CT scan slice; 512x512 px; Slice 576 of 986 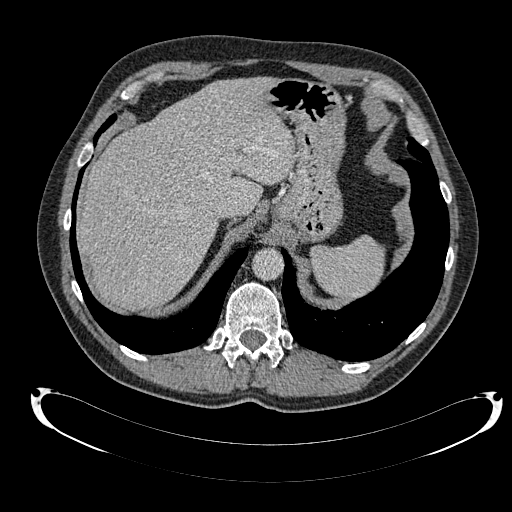 {"liver": ["bbox(81, 77, 295, 309)"]}